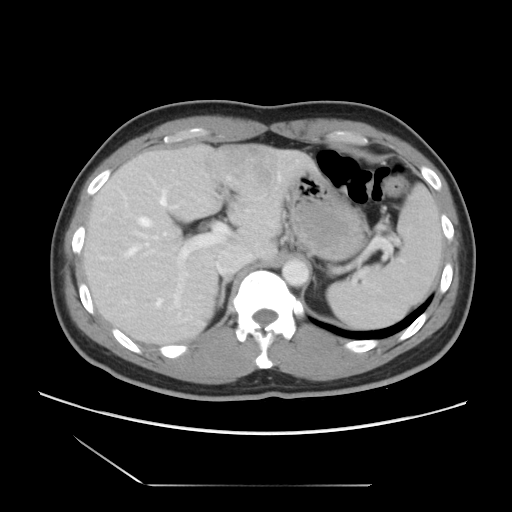 CT slice

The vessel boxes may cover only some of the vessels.
Findings:
* liver tumor: l=205, t=145, r=278, b=197
* hepatic vessel: l=140, t=218, r=149, b=225; l=179, t=312, r=180, b=313; l=160, t=196, r=165, b=204; l=168, t=223, r=229, b=309; l=247, t=210, r=248, b=211; l=129, t=248, r=136, b=254; l=158, t=300, r=160, b=304